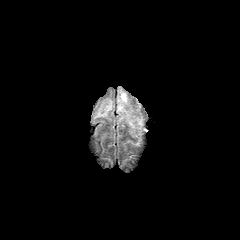
FLAIR MRI.
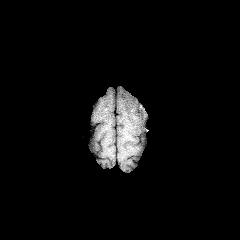
T1-weighted MR.
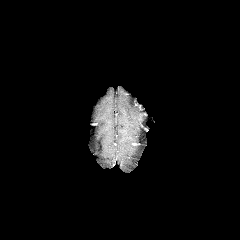
Same slice, post-contrast T1-weighted MR image.
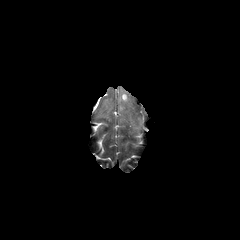
Same slice, T2-weighted MR image.
240x240; Head
edema:
  - 118:93:127:111